Lung; CT slice

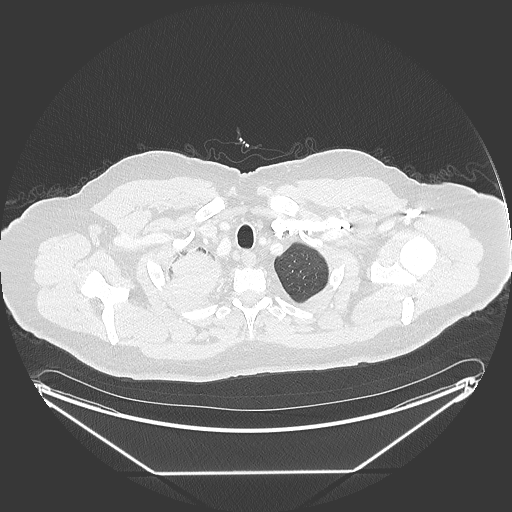
<segmentation>
  <lung_tumor>{"x1": 168, "y1": 245, "x2": 220, "y2": 291}</lung_tumor>
</segmentation>